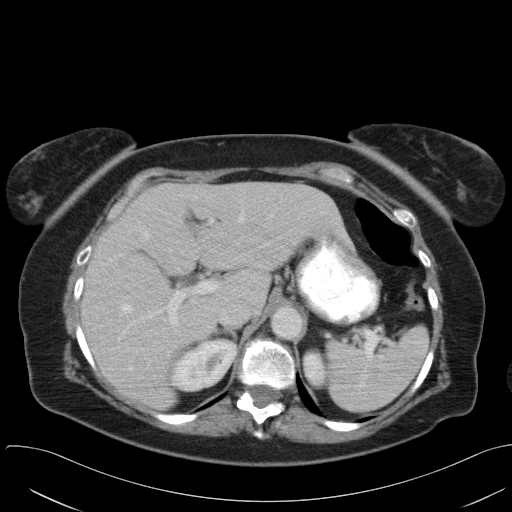

CT image
The spleen is located at 326 327 428 411.